CT | Field of view 420x420 mm | Liver
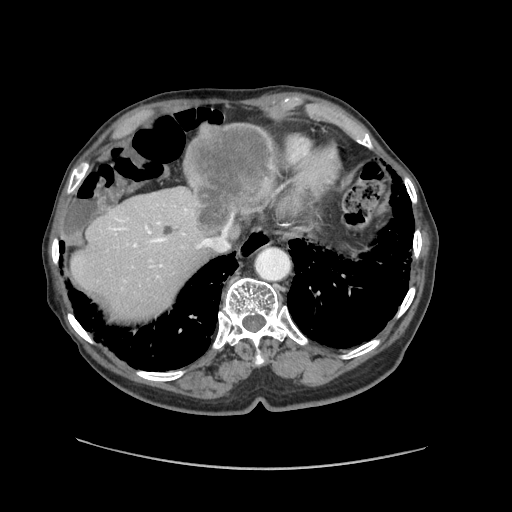

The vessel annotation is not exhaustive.
<segmentation>
  <liver_tumor>186,126,272,230</liver_tumor>
  <hepatic_vessel>133,242,136,246; 149,237,166,242; 196,215,232,251</hepatic_vessel>
</segmentation>